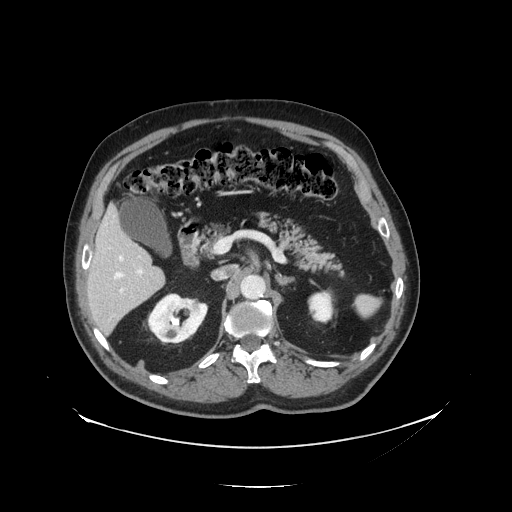 Computed tomography, Abdomen
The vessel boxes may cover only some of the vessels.
4 hepatic vessel regions are located at region(115, 273, 123, 278); region(120, 289, 123, 291); region(138, 270, 142, 274); region(120, 257, 122, 260).